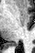

Magnetic resonance | Hippocampus

The posterior hippocampus is located at x1=12 y1=43 x2=17 y2=46.